Image size 512x512 | CT slice

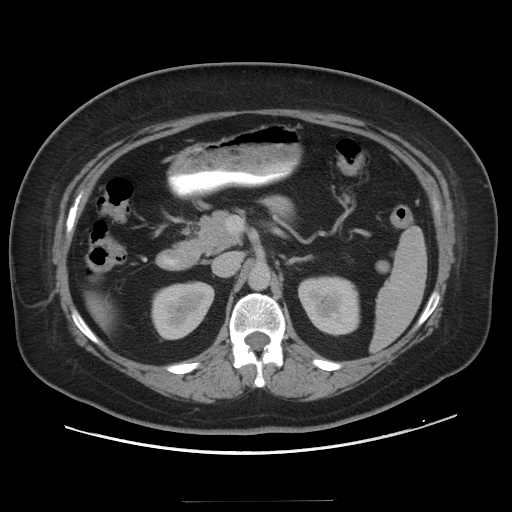

Colon tumor — [336, 154, 364, 175].